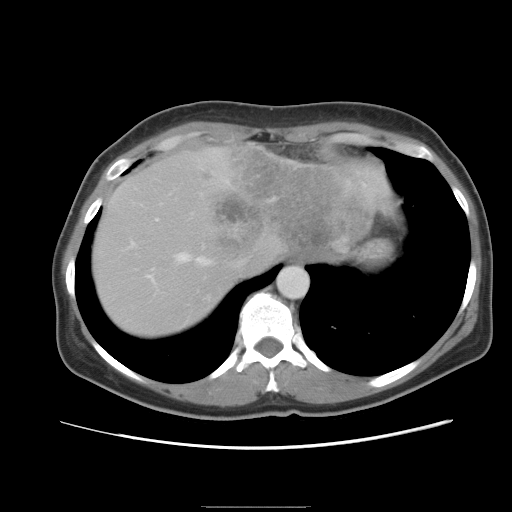
CT slice

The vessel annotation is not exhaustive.
• liver tumor: 196, 144, 373, 269
• hepatic vessel: 129, 241, 134, 246; 147, 269, 153, 279; 211, 260, 214, 265; 175, 253, 187, 261; 197, 257, 207, 264